320x320. MRI. 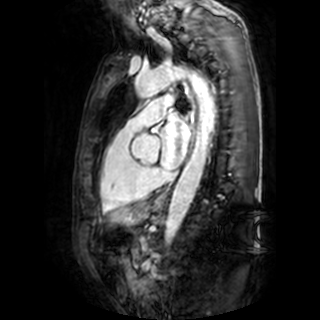

Annotated regions:
• left atrium: (x1=160, y1=113, x2=189, y2=169)